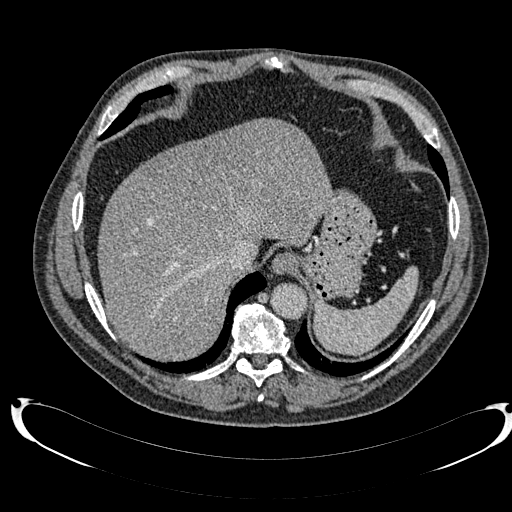 CT slice | Image size 512x512

hepatic lesion: [138,126,262,220] | liver: [98,119,329,360]